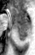
MR image. {
  "posterior_hippocampus": [
    "(15,24,28,40)"
  ],
  "anterior_hippocampus": [
    "(10,6,28,23)"
  ]
}